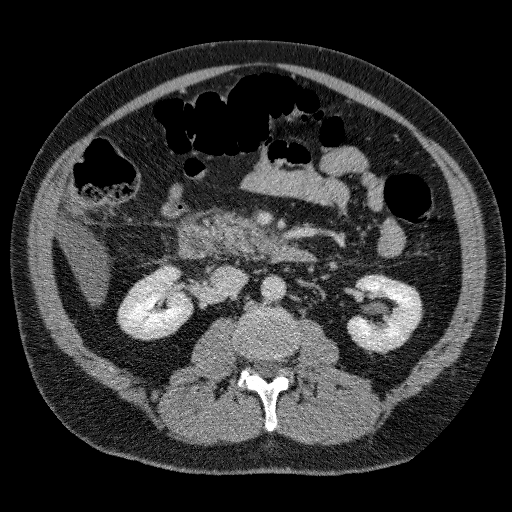 Abdomen. Computed tomography.
Kidney at [119, 267, 191, 338], [349, 276, 420, 350].
Liver at [56, 218, 106, 302].